CT scan slice | Abdomen | Slice 36 of 47

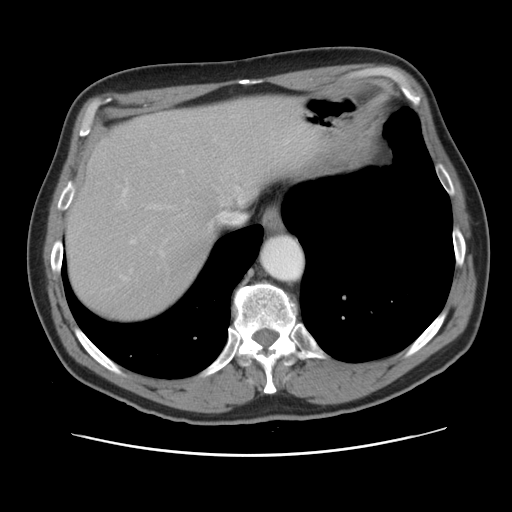

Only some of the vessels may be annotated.
Findings:
• hepatic vessel: 130,239,134,242; 150,251,151,252; 151,204,160,207; 126,135,128,137; 159,250,162,254; 217,211,222,217; 120,187,126,206